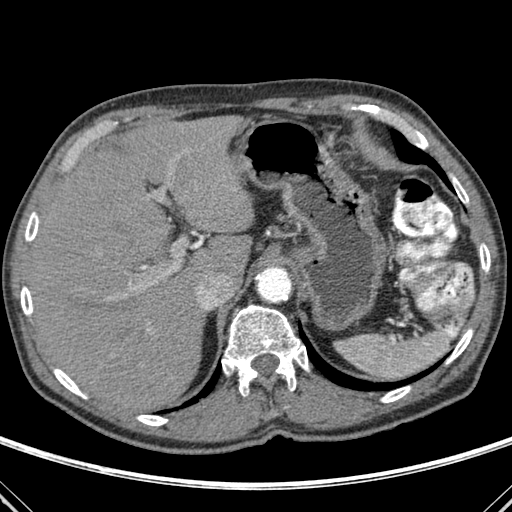 Abdomen, CT slice

Liver at region(26, 116, 253, 415).
Bone at region(479, 243, 490, 271); region(25, 212, 38, 241); region(221, 305, 308, 395); region(21, 286, 32, 315); region(413, 132, 428, 148); region(381, 386, 410, 402); region(137, 415, 167, 425); region(446, 329, 472, 363); region(54, 368, 86, 398); region(450, 175, 468, 203).
Lung at region(299, 323, 443, 390); region(181, 362, 220, 407); region(391, 130, 454, 192).